Image size 240x240. Brain.
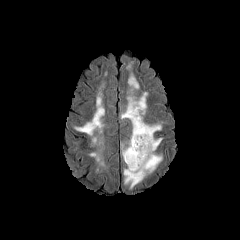
FLAIR magnetic resonance.
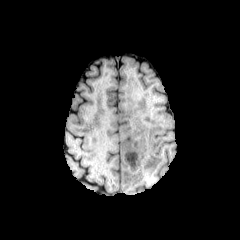
Same slice, T1-weighted magnetic resonance.
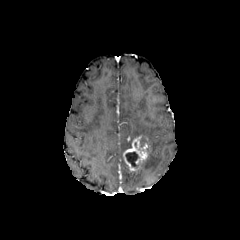
Post-contrast T1-weighted MR image.
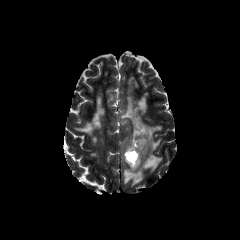
Same slice, T2-weighted MRI.
{
  "non-enhancing_tumor_core": [
    "125:151:139:168"
  ],
  "edema": [
    "121:93:162:189",
    "128:75:139:89",
    "74:97:104:136"
  ],
  "enhancing_tumor": [
    "123:135:151:171"
  ]
}